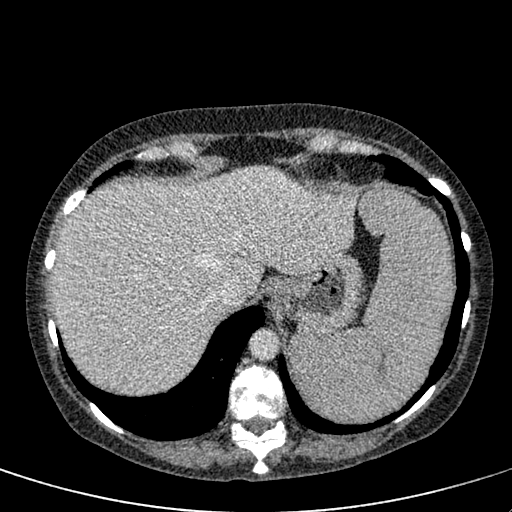

CT
{"liver": ["(55,168,359,394)"]}